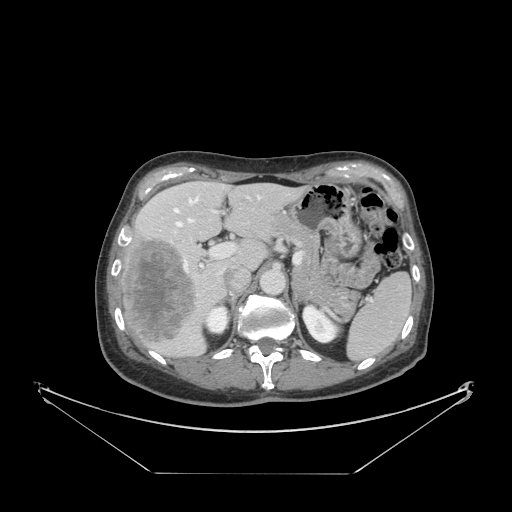

CT image

The spleen is bounded by 348 274 411 359.